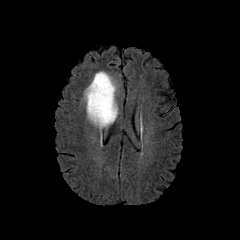
FLAIR magnetic resonance.
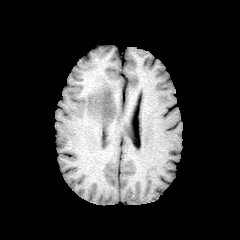
Same slice, T1-weighted MRI.
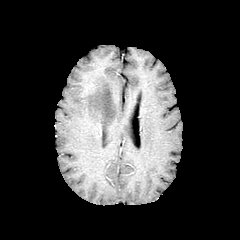
Post-contrast T1-weighted MR image of the same slice.
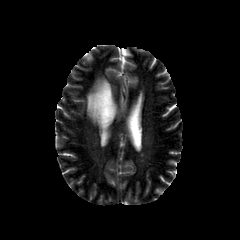
Same slice, T2-weighted MR.
Head
The edema appears at (81, 71, 118, 129).